FLAIR MR.
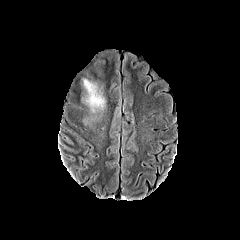
T1-weighted magnetic resonance.
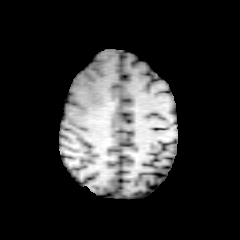
Post-contrast T1-weighted MR image.
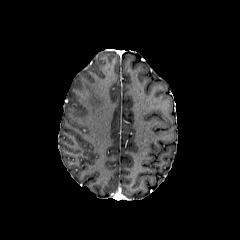
T2-weighted MRI.
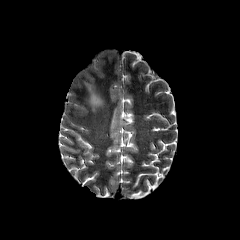
Head. 240x240 px.
{"edema": ["[x1=84, y1=80, x2=105, y2=112]"]}